Abdomen. Slice 288 of 461. CT.
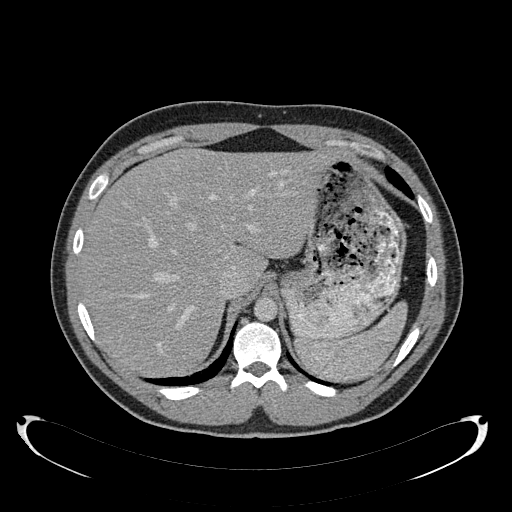
The liver is bounded by (81, 148, 333, 373).